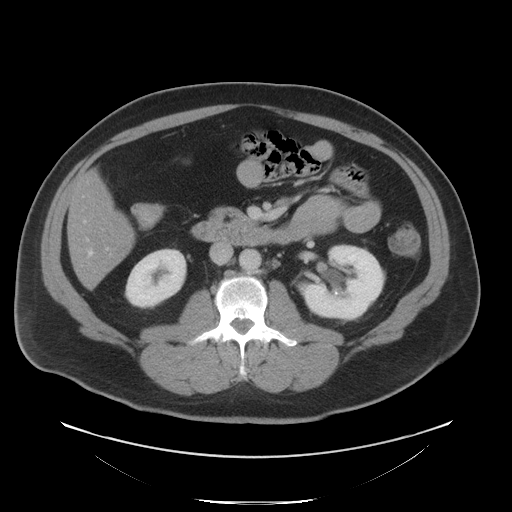 Image size 512x512 | Computed tomography
• pancreas: box=[212, 208, 247, 223]